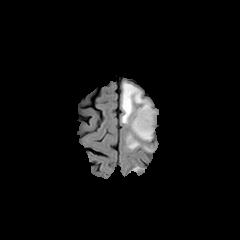
FLAIR magnetic resonance.
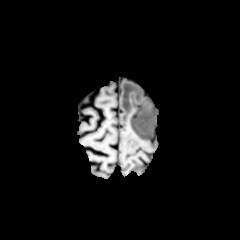
T1-weighted MR image.
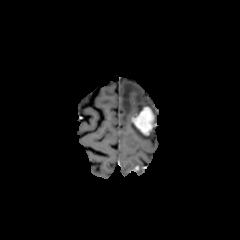
Post-contrast T1-weighted magnetic resonance of the same slice.
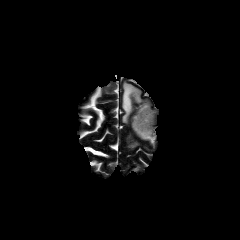
Same slice, T2-weighted MRI.
Enhancing tumor at (131, 106, 155, 135).
Edema at (131, 123, 152, 140), (127, 135, 139, 149), (121, 82, 150, 124).